FLAIR MR.
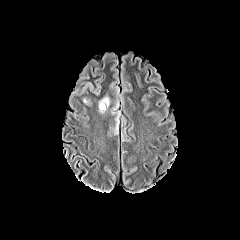
T1-weighted MRI.
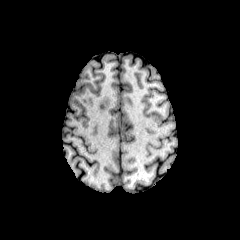
Post-contrast T1-weighted MRI.
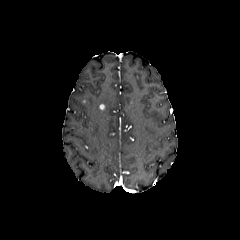
T2-weighted magnetic resonance.
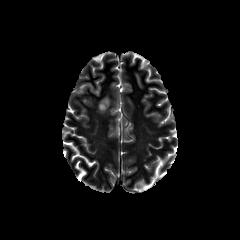
240x240
Edema = x1=98 y1=96 x2=109 y2=112.